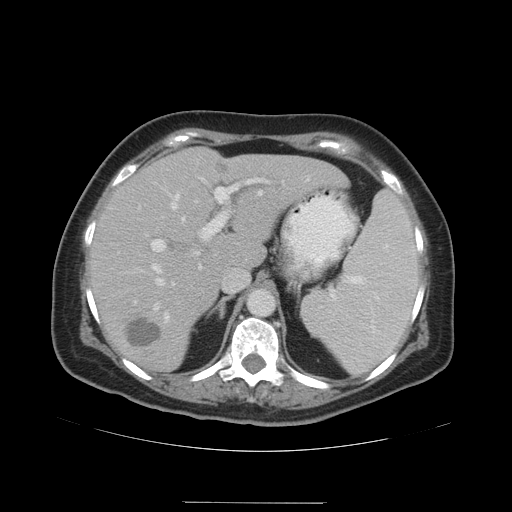 Computed tomography, Abdomen
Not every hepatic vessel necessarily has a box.
Segmented structures:
* liver tumor: 215, 160, 226, 173; 129, 320, 161, 347
* hepatic vessel (most prominent 15 of 17): 152, 264, 161, 272; 244, 178, 268, 184; 171, 203, 176, 208; 151, 239, 165, 251; 156, 278, 163, 285; 198, 211, 226, 238; 182, 217, 184, 220; 196, 252, 199, 254; 176, 194, 179, 198; 154, 303, 158, 309; 164, 312, 168, 322; 307, 175, 309, 181; 214, 184, 240, 203; 198, 264, 201, 269; 258, 190, 261, 194